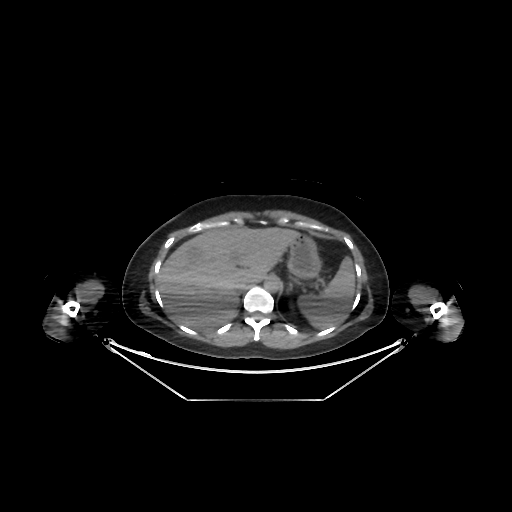 Computed tomography; Liver
Segmented structures:
* liver: <bbox>154, 223, 300, 336</bbox>